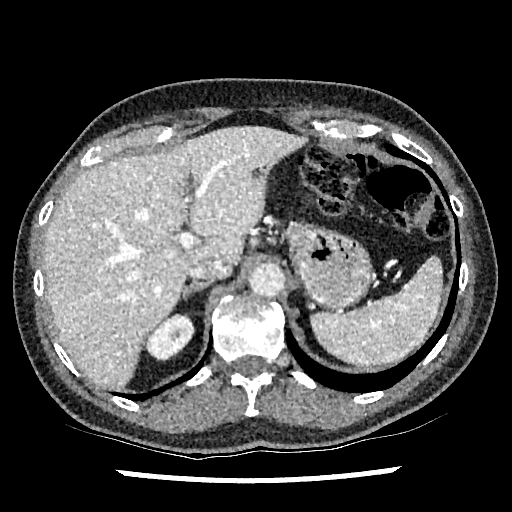
512x512 px, CT scan slice
The liver is at l=44, t=126, r=307, b=387. The hepatic lesion is at l=252, t=166, r=266, b=177. The kidney lies within l=148, t=317, r=192, b=357.